CT | Field of view 333 mm wide, 1.50 mm slice spacing
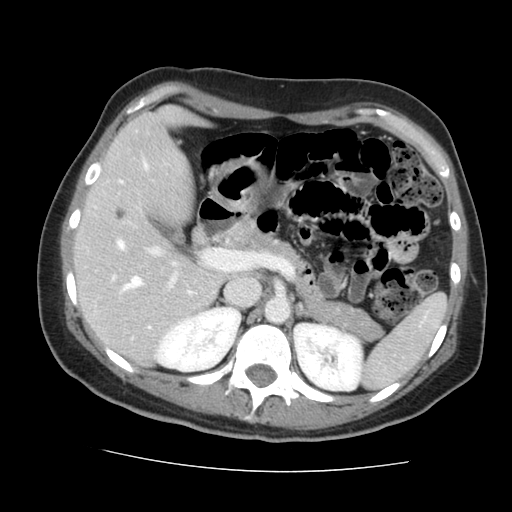 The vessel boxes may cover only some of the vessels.
Hepatic vessel at (x1=121, y1=277, x2=140, y2=291), (x1=172, y1=263, x2=175, y2=265), (x1=150, y1=248, x2=158, y2=254), (x1=169, y1=276, x2=174, y2=285), (x1=117, y1=241, x2=122, y2=248).
Liver tumor at (x1=116, y1=207, x2=126, y2=220).